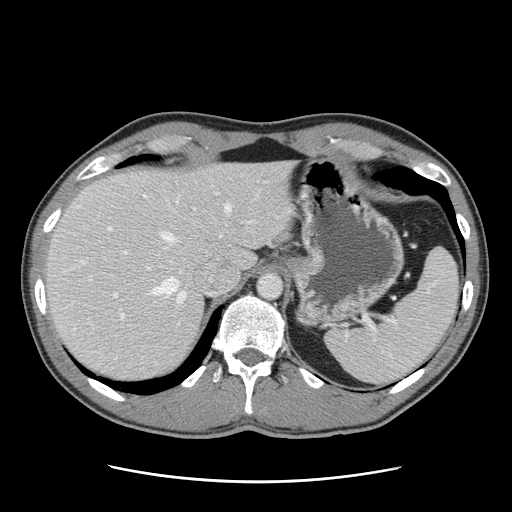
CT slice.
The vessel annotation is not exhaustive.
15 hepatic vessel regions are located at region(88, 277, 90, 279); region(225, 204, 230, 211); region(162, 232, 173, 241); region(177, 198, 177, 201); region(71, 301, 72, 303); region(120, 313, 123, 317); region(177, 292, 184, 302); region(80, 260, 83, 263); region(146, 267, 148, 268); region(123, 250, 126, 253); region(108, 227, 110, 229); region(153, 277, 177, 295); region(247, 221, 252, 223); region(113, 293, 116, 296); region(143, 194, 146, 197).